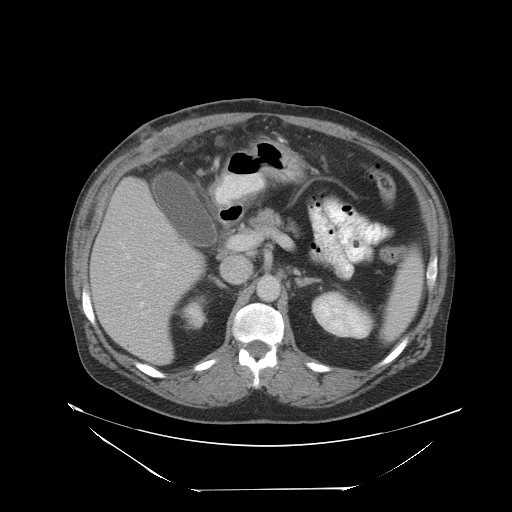 CT | Abdomen

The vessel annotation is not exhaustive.
<segmentation>
  <hepatic_vessel>box(156, 263, 163, 265); box(126, 253, 129, 258); box(140, 302, 143, 304); box(230, 236, 245, 249); box(137, 284, 139, 286)</hepatic_vessel>
</segmentation>